CT image; 512x512; Liver
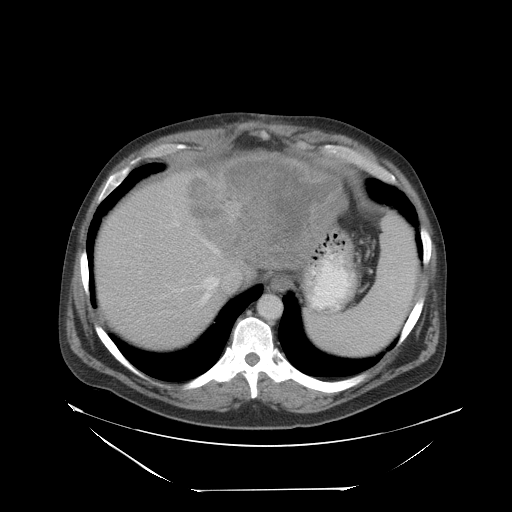
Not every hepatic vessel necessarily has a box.
hepatic_vessel:
  - <box>203,240,218,253</box>
  - <box>199,276,218,304</box>
  - <box>173,220,178,225</box>
liver_tumor:
  - <box>184,157,338,258</box>